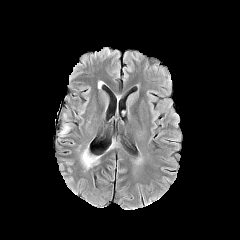
FLAIR MR image.
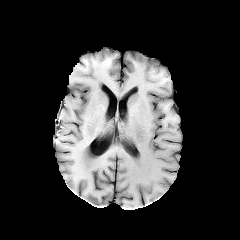
T1-weighted MR of the same slice.
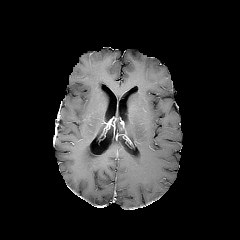
Post-contrast T1-weighted MRI.
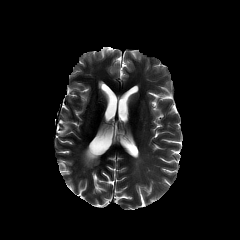
T2-weighted MR image of the same slice.
Brain. 240x240.
The edema appears at region(81, 149, 98, 168).